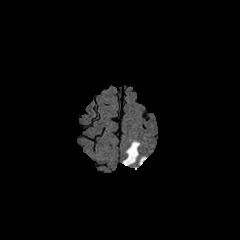
FLAIR MR.
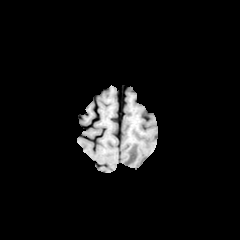
Same slice, T1-weighted MR.
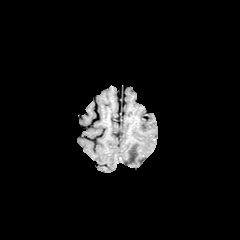
Same slice, post-contrast T1-weighted MR image.
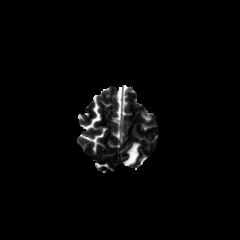
T2-weighted MR.
240x240 px
The edema appears at (left=123, top=141, right=140, bottom=165).